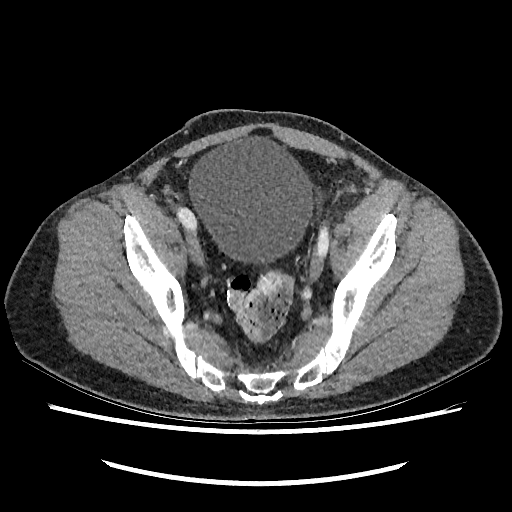

CT slice

urinary bladder: l=188, t=133, r=313, b=264